Computed tomography, Slice index 417, Field of view 700 mm wide, 2.50 mm slice spacing

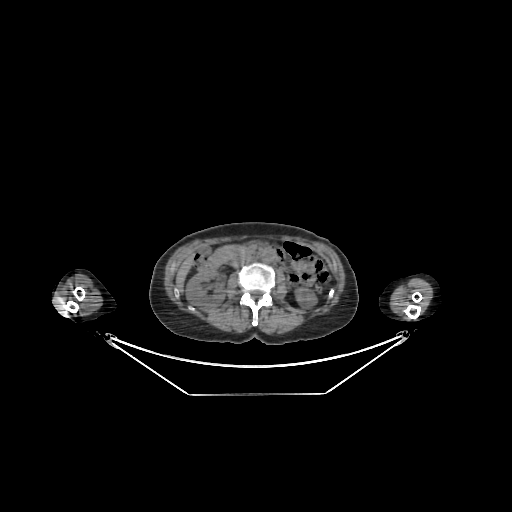 <segmentation>
  <kidney>left=185, top=270, right=227, bottom=310; left=294, top=285, right=317, bottom=310</kidney>
  <liver>left=176, top=255, right=194, bottom=291</liver>
</segmentation>